512x512 px, CT slice, Image width 436 mm, Slice 60/118

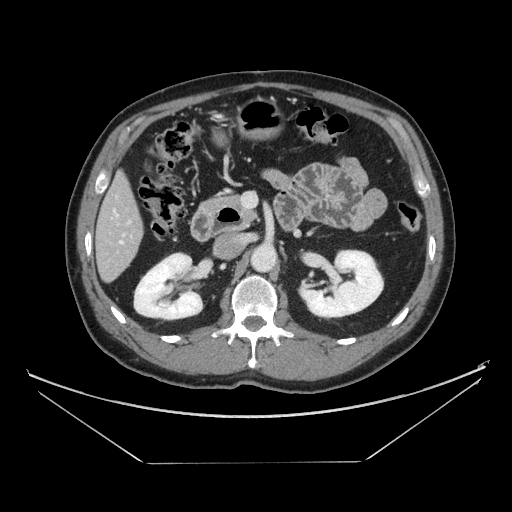
* pancreas: 221:194:255:224